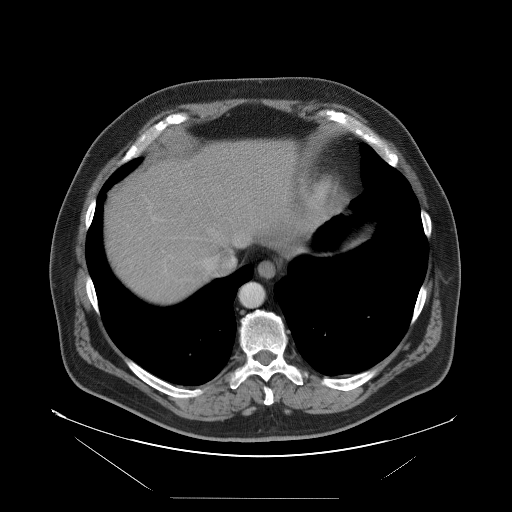
CT scan slice | Liver
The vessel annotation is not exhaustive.
Findings:
• hepatic vessel: x1=152 y1=217 x2=154 y2=221, x1=235 y1=240 x2=238 y2=244